CT

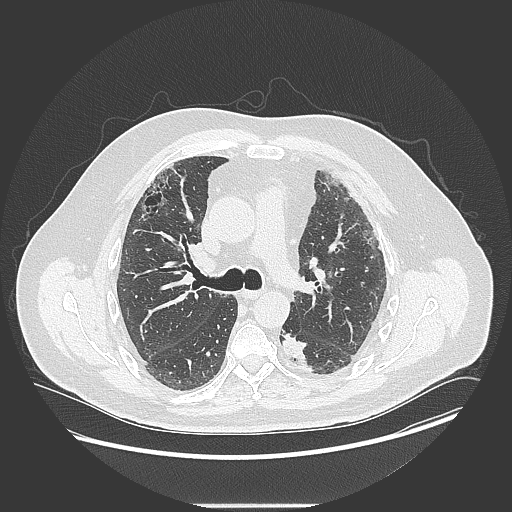 Lung tumor at 279,329,311,372.